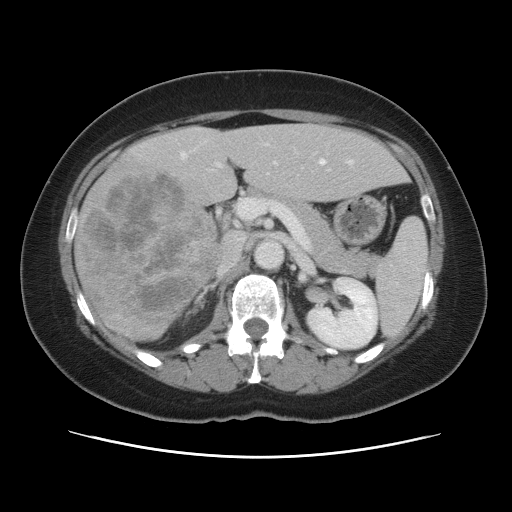

CT image

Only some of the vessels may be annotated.
7 hepatic vessel regions appear at {"x1": 274, "y1": 162, "x2": 276, "y2": 163}, {"x1": 236, "y1": 198, "x2": 309, "y2": 249}, {"x1": 218, "y1": 258, "x2": 238, "y2": 274}, {"x1": 319, "y1": 160, "x2": 324, "y2": 164}, {"x1": 348, "y1": 160, "x2": 353, "y2": 164}, {"x1": 182, "y1": 152, "x2": 184, "y2": 156}, {"x1": 216, "y1": 163, "x2": 220, "y2": 166}. The liver tumor is located at {"x1": 83, "y1": 171, "x2": 215, "y2": 326}.